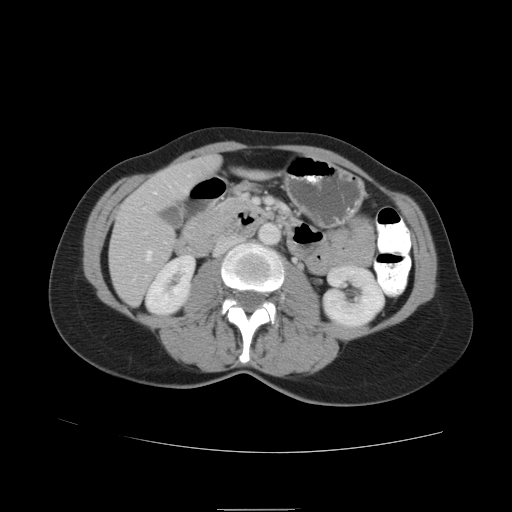
512x512 px; CT slice
Pancreas: box=[186, 197, 245, 247]; box=[305, 218, 375, 275].